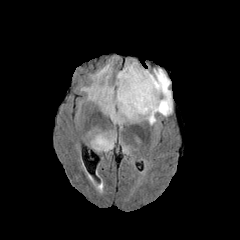
FLAIR MR.
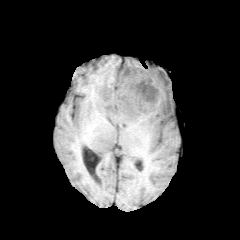
T1-weighted MR image of the same slice.
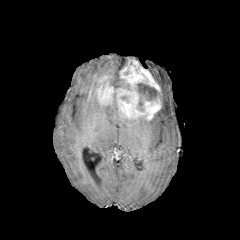
Same slice, post-contrast T1-weighted magnetic resonance.
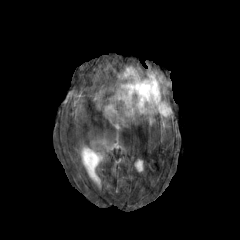
T2-weighted magnetic resonance.
Non-enhancing tumor core: bounding box 133:81:158:111.
Enhancing tumor: bounding box 96:58:160:120.
Edema: bounding box 92:132:116:151, 80:60:172:129.